FLAIR magnetic resonance.
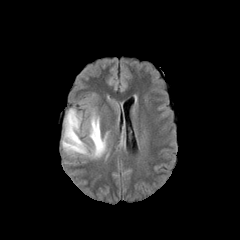
T1-weighted MR image.
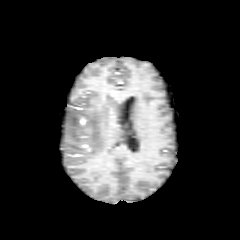
Post-contrast T1-weighted MR.
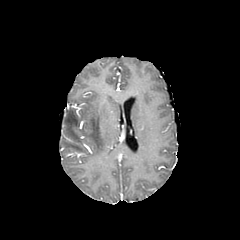
T2-weighted MR.
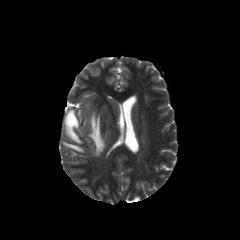
Brain
2 edema regions are located at (89,115,105,156), (62,109,86,153).